Head
FLAIR MR image.
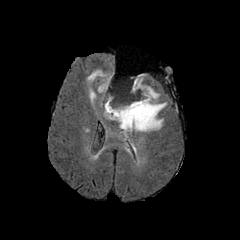
T1-weighted magnetic resonance.
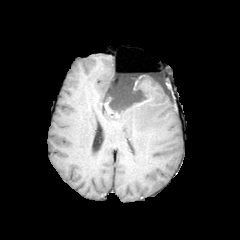
Post-contrast T1-weighted MR image.
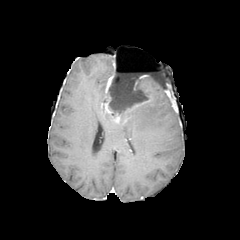
T2-weighted MR image.
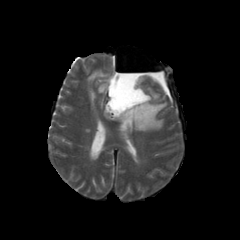
<segmentation>
  <edema>x1=87 y1=70 x2=111 y2=105, x1=118 y1=75 x2=166 y2=140</edema>
  <non-enhancing_tumor_core>x1=104 y1=78 x2=147 y2=123</non-enhancing_tumor_core>
</segmentation>